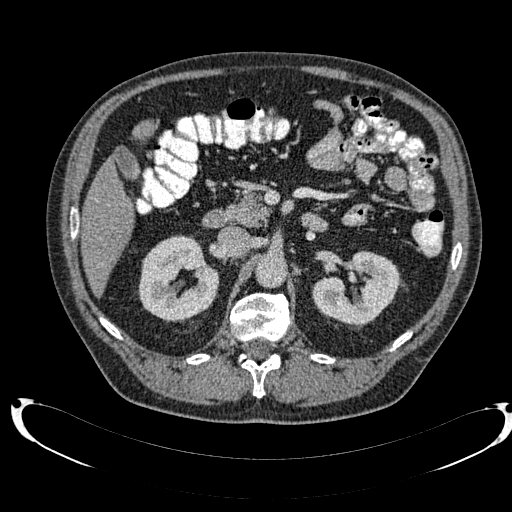
512x512 px, CT image

Kidney: bounding box [312,251,400,325], [139,235,218,321].
Liver: bounding box [82,157,134,295], [133,120,153,137].